Image size 512x512, Abdomen, CT slice

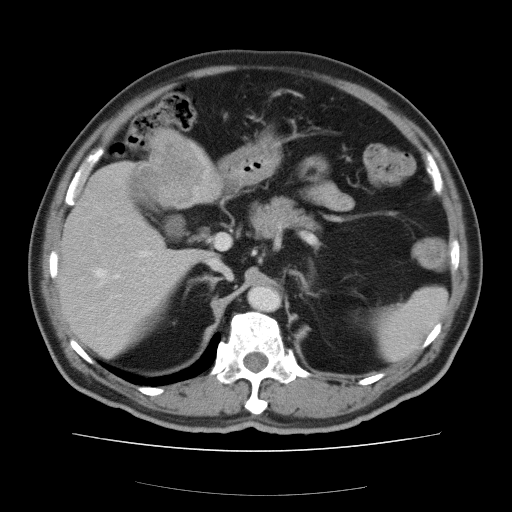 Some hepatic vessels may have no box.
• liver tumor: bbox=[146, 134, 202, 206]
• hepatic vessel: bbox=[145, 277, 150, 283]; bbox=[114, 274, 117, 277]; bbox=[215, 234, 226, 249]; bbox=[93, 268, 105, 284]; bbox=[158, 268, 164, 272]; bbox=[142, 249, 154, 257]